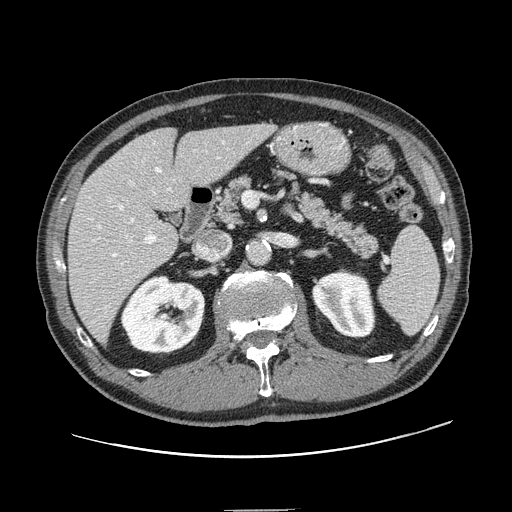

CT. Image size 512x512. pancreas: [x1=212, y1=174, x2=255, y2=226], [x1=292, y1=189, x2=379, y2=259]